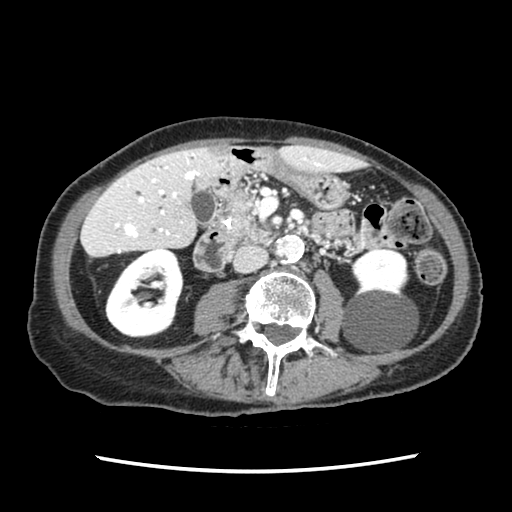 Abdomen; CT slice
{"pancreas": ["<bbox>222, 189, 268, 245</bbox>"]}